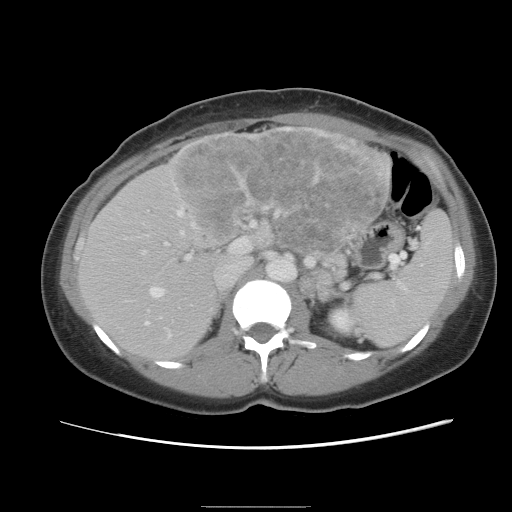
512x512 | CT | Liver
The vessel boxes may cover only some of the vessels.
{"liver_tumor": ["region(173, 129, 386, 248)"], "hepatic_vessel": ["region(145, 321, 147, 323)", "region(164, 242, 166, 244)", "region(149, 286, 164, 296)", "region(212, 236, 252, 290)", "region(185, 251, 191, 258)", "region(141, 250, 145, 252)", "region(250, 220, 254, 225)", "region(168, 332, 170, 335)", "region(180, 230, 183, 232)", "region(177, 209, 181, 214)"]}